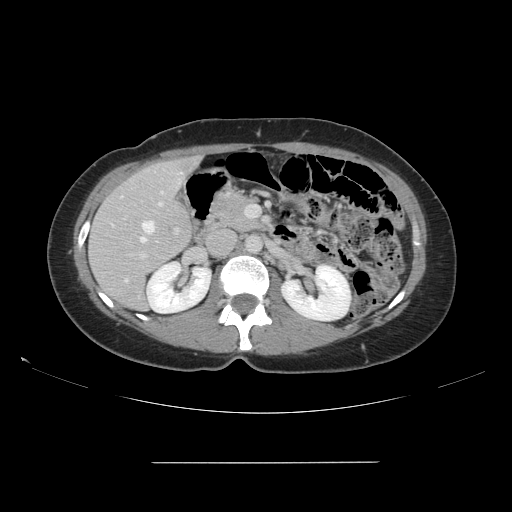

CT
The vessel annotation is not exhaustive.
<segmentation>
  <hepatic_vessel>161 191 164 193, 124 279 127 281, 121 196 122 197, 174 228 178 233, 140 253 145 257, 111 223 113 226, 142 221 154 233, 174 172 182 188, 140 237 146 242, 130 253 132 254, 159 203 162 205</hepatic_vessel>
</segmentation>